FLAIR MRI.
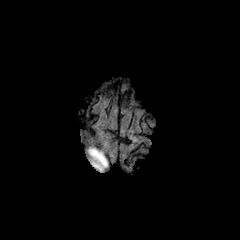
T1-weighted MR image.
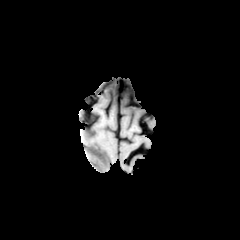
Post-contrast T1-weighted MR.
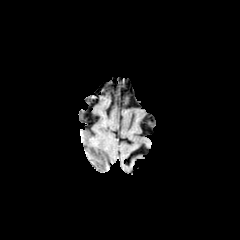
T2-weighted MR.
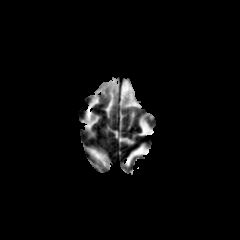
edema: bbox=[88, 147, 107, 170]